Slice 56 of 155
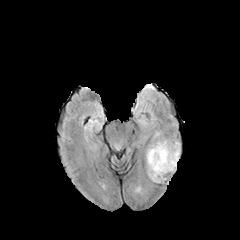
FLAIR MR.
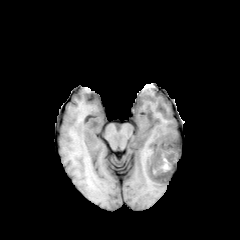
T1-weighted magnetic resonance of the same slice.
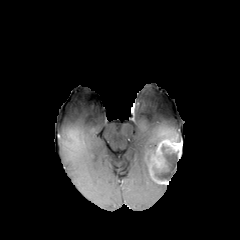
Same slice, post-contrast T1-weighted magnetic resonance.
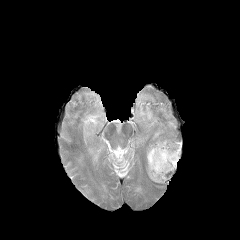
Same slice, T2-weighted MR image.
<segmentation>
  <edema>(x1=146, y1=130, x2=164, y2=156)</edema>
  <enhancing_tumor>(x1=157, y1=139, x2=182, y2=158)</enhancing_tumor>
  <non-enhancing_tumor_core>(x1=146, y1=143, x2=178, y2=183)</non-enhancing_tumor_core>
</segmentation>